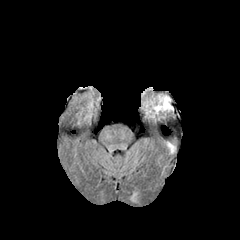
FLAIR MRI.
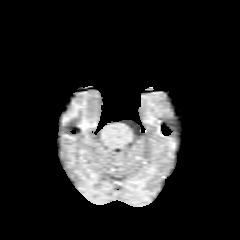
T1-weighted MR image of the same slice.
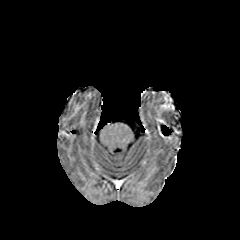
Same slice, post-contrast T1-weighted MRI.
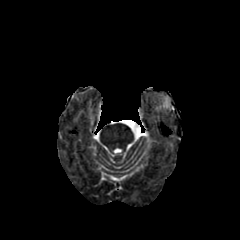
T2-weighted magnetic resonance of the same slice.
Head
The enhancing tumor is at 155 95 173 112.